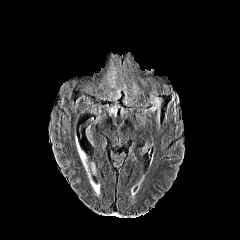
FLAIR MRI.
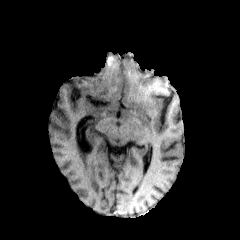
T1-weighted MR image.
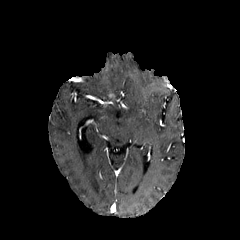
Post-contrast T1-weighted MRI.
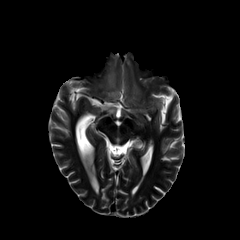
T2-weighted MRI of the same slice.
240x240
* edema: <bbox>108, 88, 121, 100</bbox>, <bbox>123, 82, 142, 105</bbox>, <bbox>99, 69, 117, 87</bbox>, <bbox>106, 101, 117, 115</bbox>, <bbox>146, 91, 162, 122</bbox>